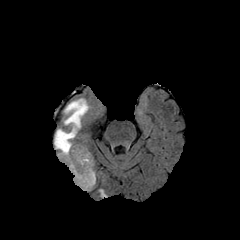
FLAIR magnetic resonance.
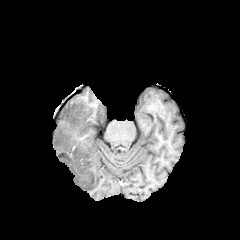
Same slice, T1-weighted MR image.
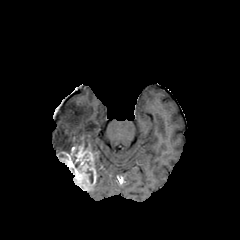
Post-contrast T1-weighted MR.
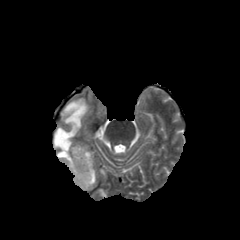
T2-weighted magnetic resonance.
enhancing tumor: 58:147:96:190 | edema: 54:98:91:152